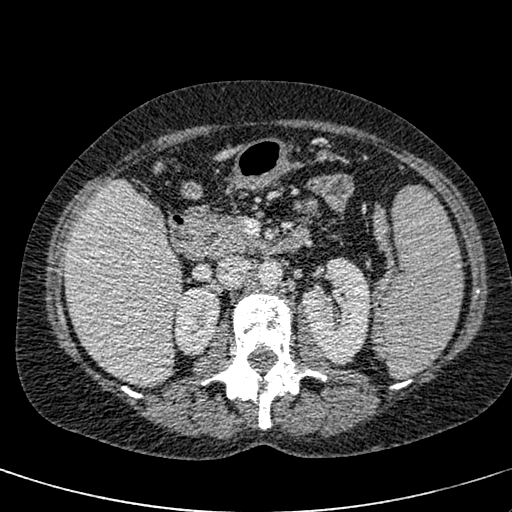
Image size 512x512, CT image

liver: <bbox>64, 181, 180, 386</bbox>, <bbox>216, 150, 233, 161</bbox> | kidney: <bbox>174, 288, 219, 350</bbox>, <bbox>302, 258, 369, 363</bbox> | hepatic lesion: <bbox>140, 203, 163, 229</bbox>